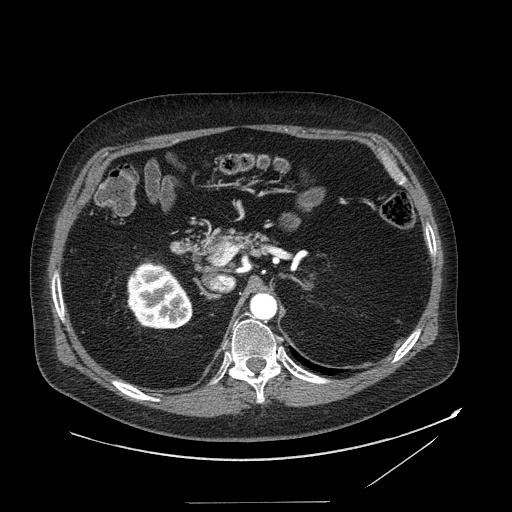

CT image.

pancreas:
  - 200:231:277:262